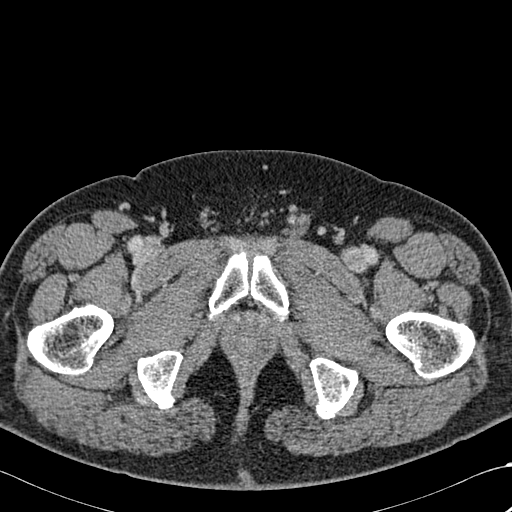 CT slice. bone: <box>27,304,113,374</box>, <box>310,358,357,418</box>, <box>209,251,288,319</box>, <box>386,311,474,378</box>, <box>137,351,182,408</box>